Brain | 240x240 | Slice index 90
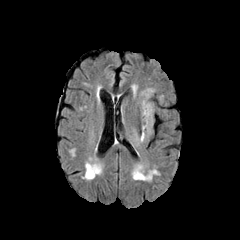
FLAIR magnetic resonance.
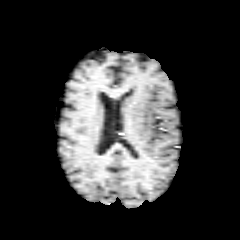
T1-weighted MRI.
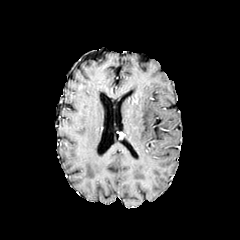
Post-contrast T1-weighted MR image of the same slice.
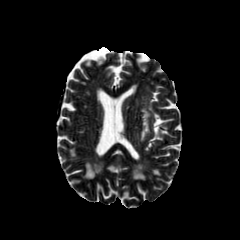
Same slice, T2-weighted magnetic resonance.
The edema is bounded by <box>140,101,152,141</box>.